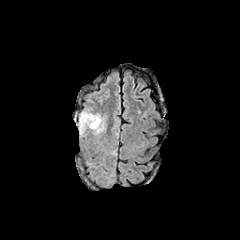
FLAIR MR.
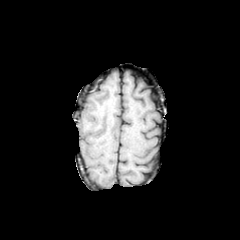
T1-weighted magnetic resonance.
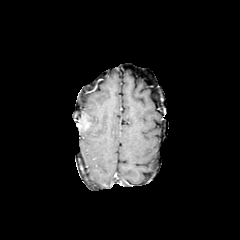
Post-contrast T1-weighted MR image of the same slice.
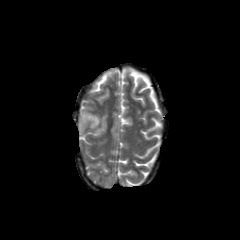
T2-weighted MR image of the same slice.
240x240 px. Head.
<segmentation>
  <edema>(80,112,102,131)</edema>
  <enhancing_tumor>(78,115,86,130)</enhancing_tumor>
</segmentation>